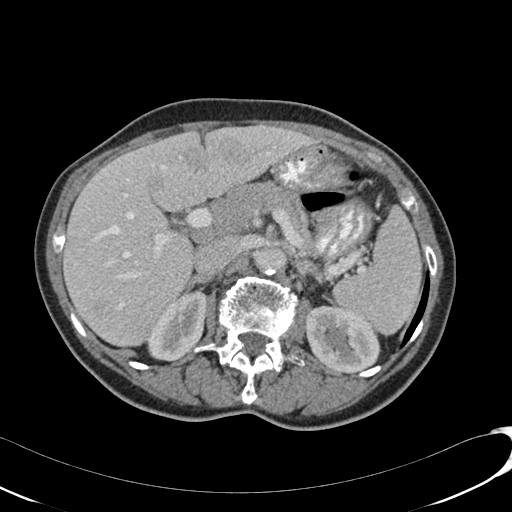 Computed tomography
<segmentation>
  <focal_liver_lesion>148,175,162,191; 66,235,74,246; 214,137,253,166; 95,303,104,318; 187,147,208,173</focal_liver_lesion>
  <kidney>305,306,378,372; 149,292,206,360</kidney>
  <liver>64,126,320,345</liver>
</segmentation>